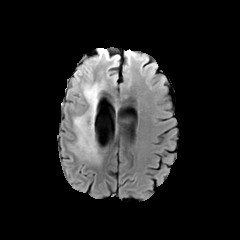
FLAIR MRI.
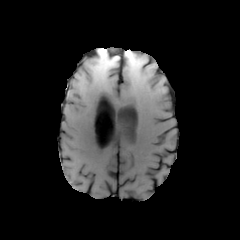
Same slice, T1-weighted magnetic resonance.
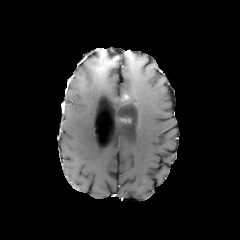
Same slice, post-contrast T1-weighted MRI.
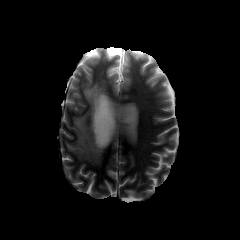
T2-weighted magnetic resonance.
Brain
Segmented structures:
- edema: bbox=[72, 77, 79, 91]; bbox=[73, 56, 117, 161]; bbox=[125, 51, 139, 77]
- non-enhancing tumor core: bbox=[91, 49, 117, 71]